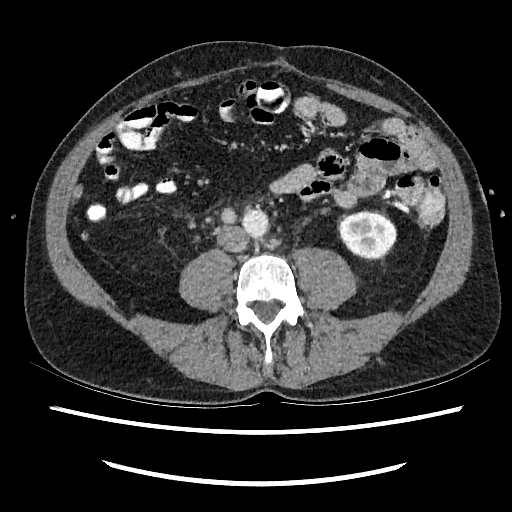 512x512 px; CT; Abdomen
kidney: (x1=340, y1=212, x2=395, y2=257)